FLAIR MR.
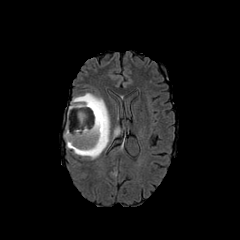
T1-weighted MRI.
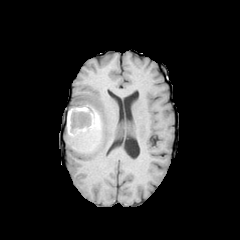
Post-contrast T1-weighted MR image.
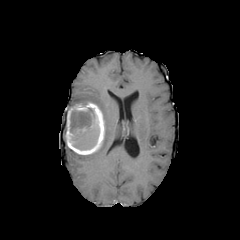
T2-weighted MRI.
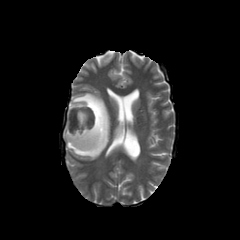
Segmented structures:
• edema: bbox=[113, 127, 121, 138]; bbox=[69, 93, 110, 160]
• enhancing tumor: bbox=[80, 135, 90, 145]; bbox=[64, 102, 104, 154]
• non-enhancing tumor core: bbox=[70, 108, 98, 148]